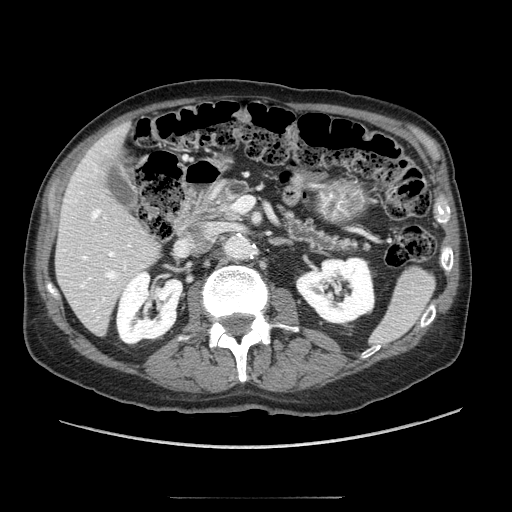 Abdomen; 512x512; CT

Pancreas at <box>217,182,248,219</box>, <box>280,207,366,252</box>.